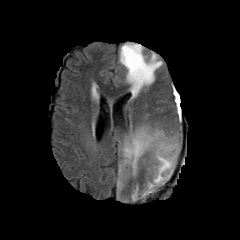
FLAIR MRI.
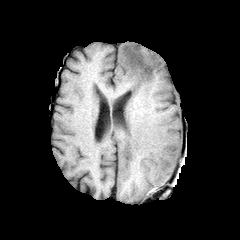
T1-weighted MR image of the same slice.
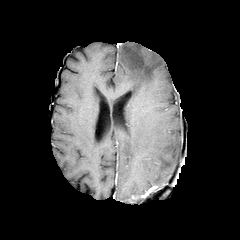
Post-contrast T1-weighted MR image.
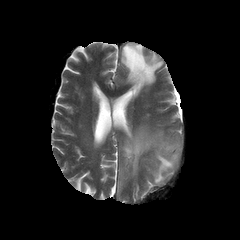
T2-weighted MR of the same slice.
<segmentation>
  <edema>region(132, 186, 138, 200); region(119, 43, 162, 97); region(122, 131, 179, 193)</edema>
  <non-enhancing_tumor_core>region(126, 47, 151, 77)</non-enhancing_tumor_core>
</segmentation>